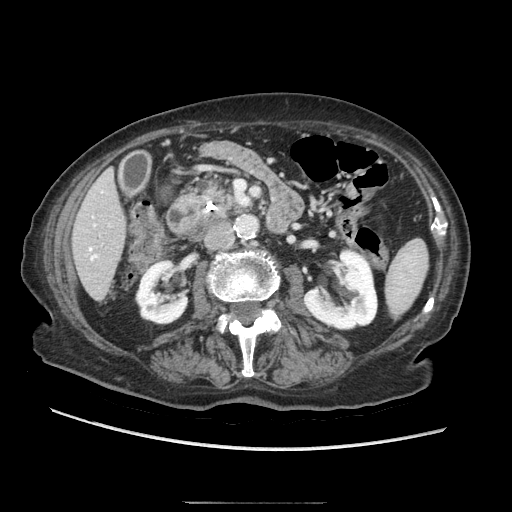

CT slice

pancreas:
  - 197, 181, 245, 217